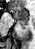

MRI slice

The anterior hippocampus is located at left=11, top=7, right=28, bottom=20. The posterior hippocampus is located at left=18, top=21, right=27, bottom=29.